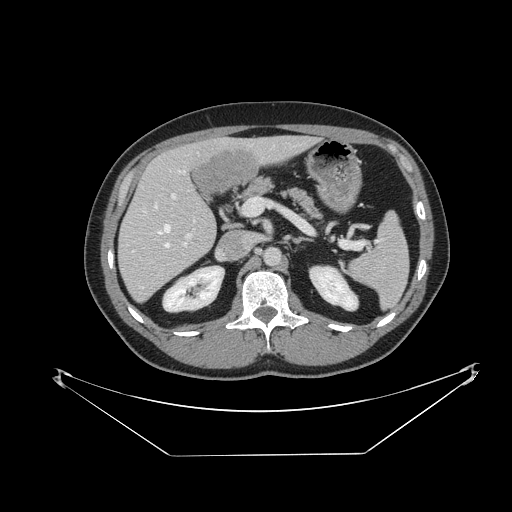
CT image
Spleen = 349 214 408 308.